Field of view 240 mm wide, 1.00 mm slice spacing. Head.
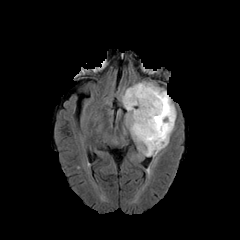
FLAIR MR.
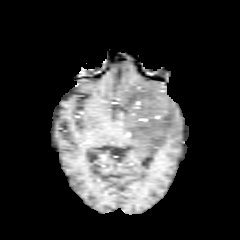
T1-weighted MR.
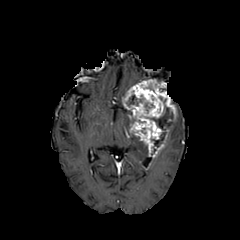
Post-contrast T1-weighted MR image.
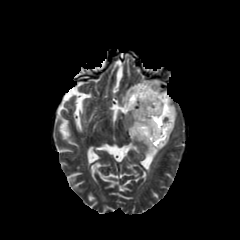
T2-weighted MRI of the same slice.
The enhancing tumor appears at [122,81,176,155]. 2 non-enhancing tumor core regions appear at [150,96,173,146], [127,95,143,106]. 3 edema regions are bounded by [150,114,177,163], [123,110,150,158], [118,81,141,103].